240x240 px | Slice 71 of 155
FLAIR magnetic resonance.
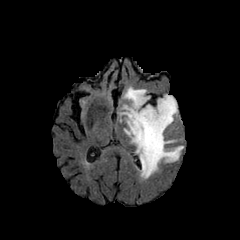
T1-weighted MR image.
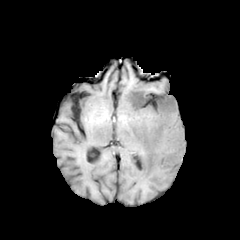
Post-contrast T1-weighted MR.
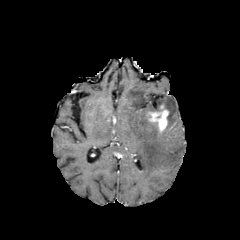
T2-weighted MR image.
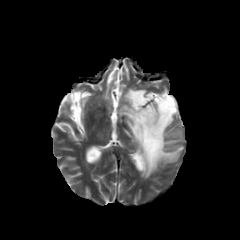
The edema is bounded by 117,86,183,178. The enhancing tumor is at 148,103,168,134.